CT scan slice

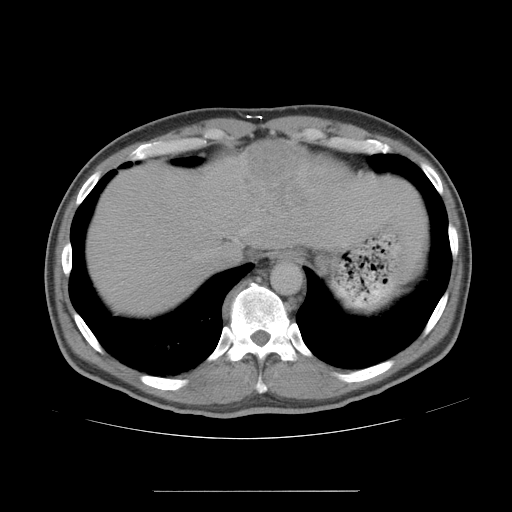
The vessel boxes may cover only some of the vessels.
The liver tumor appears at l=241, t=139, r=350, b=217. 2 hepatic vessel regions appear at l=255, t=209, r=259, b=210; l=192, t=221, r=259, b=265.